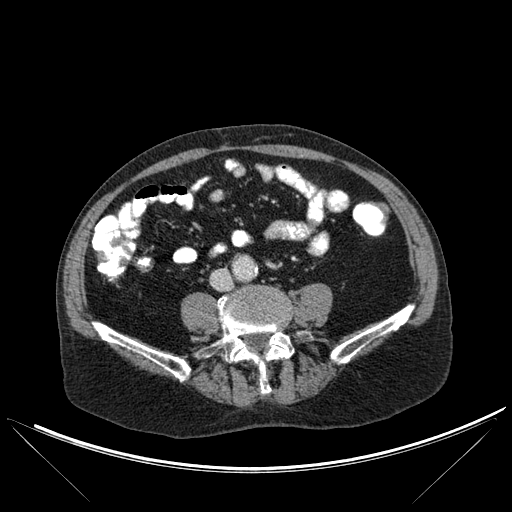
CT image; 512x512 px
Bone at box(331, 305, 413, 362); box(92, 322, 190, 379); box(215, 293, 293, 393).